512x512; Image width 377 mm; Computed tomography

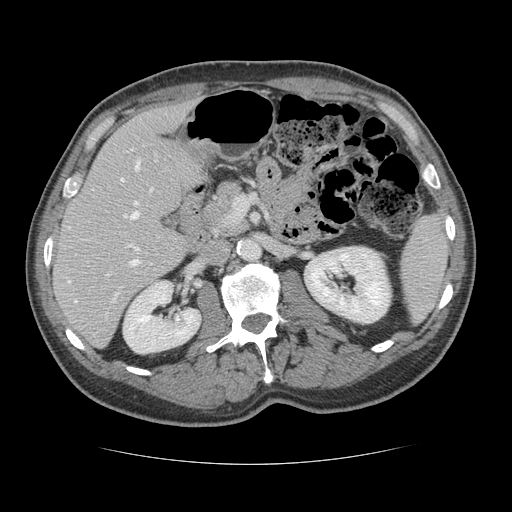

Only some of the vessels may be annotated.
hepatic vessel: 128 244 138 250, 121 178 123 180, 68 280 70 282, 107 273 110 275, 134 201 137 204, 135 159 139 169, 75 300 76 301, 130 259 139 264, 155 153 156 160, 150 188 152 191, 124 211 138 218, 105 313 106 316, 112 291 117 301